CT. Lung. Slice index 270. 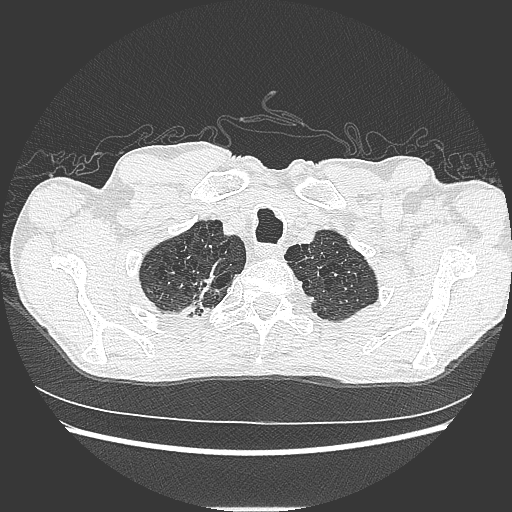 lung tumor: [x1=174, y1=274, x2=220, y2=317]